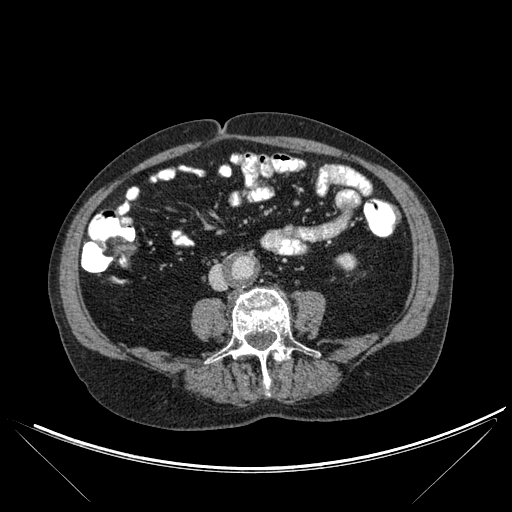 CT scan slice; Abdomen

<segmentation>
  <bone><bbox>220, 288, 306, 394</bbox></bone>
  <kidney><bbox>337, 254, 355, 269</bbox></kidney>
</segmentation>